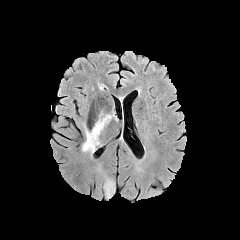
FLAIR magnetic resonance.
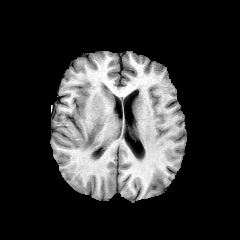
T1-weighted MRI.
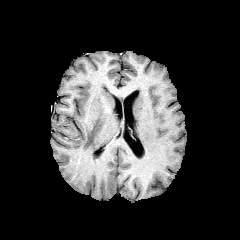
Same slice, post-contrast T1-weighted MRI.
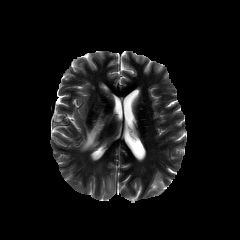
T2-weighted magnetic resonance.
Head
- edema: {"x1": 81, "y1": 111, "x2": 115, "y2": 153}